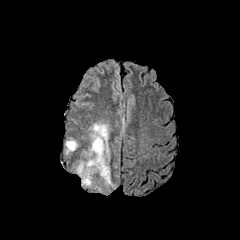
FLAIR MR.
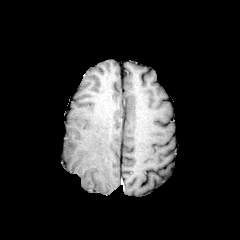
Same slice, T1-weighted magnetic resonance.
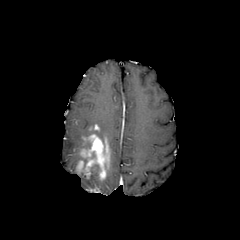
Same slice, post-contrast T1-weighted magnetic resonance.
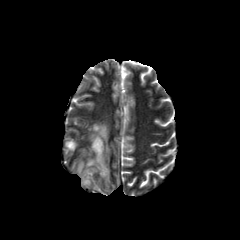
T2-weighted MR image of the same slice.
240x240; Head
non-enhancing tumor core: bbox(82, 152, 95, 169) | enhancing tumor: bbox(76, 134, 109, 179); bbox(94, 123, 100, 132) | edema: bbox(78, 165, 99, 186); bbox(103, 168, 113, 185); bbox(65, 138, 78, 154); bbox(89, 123, 109, 140)